CT image | Field of view 395x395 mm 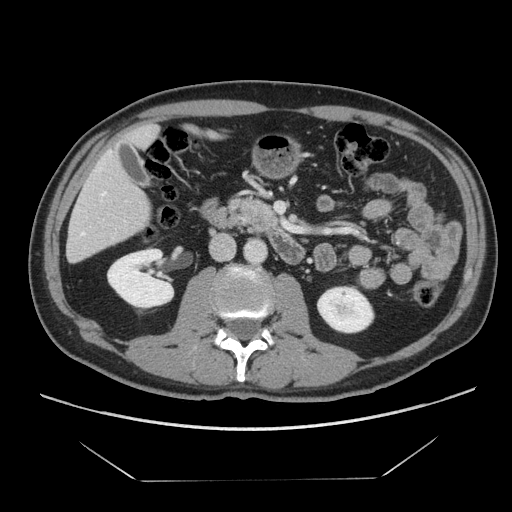 pancreas:
  - [232, 199, 276, 231]
pancreatic_tumor:
  - [247, 209, 271, 227]